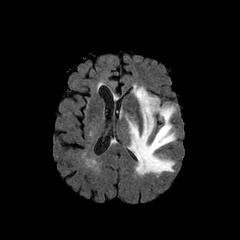
FLAIR MRI.
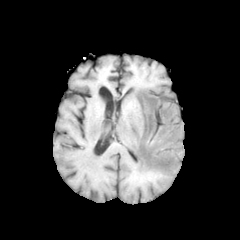
T1-weighted magnetic resonance of the same slice.
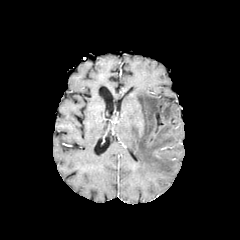
Post-contrast T1-weighted MR image of the same slice.
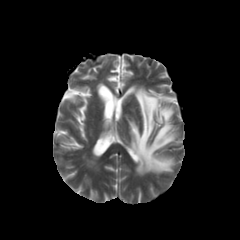
T2-weighted MR image.
Brain. 240x240.
Segmented structures:
- edema: <bbox>126, 84, 178, 175</bbox>